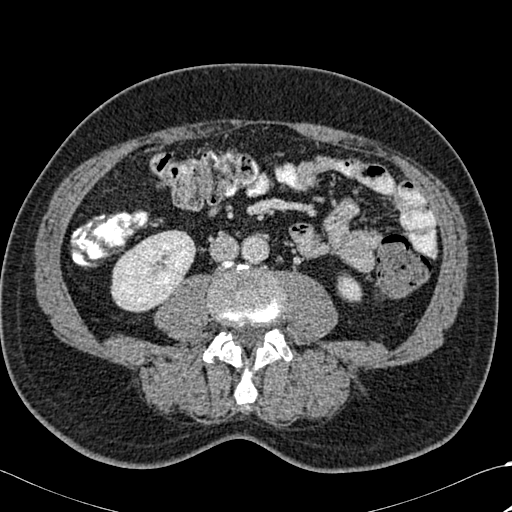

CT | Abdomen | 512x512 px
- kidney: [x1=112, y1=231, x2=194, y2=310], [x1=339, y1=278, x2=360, y2=299]
- bone: [x1=203, y1=261, x2=292, y2=406]